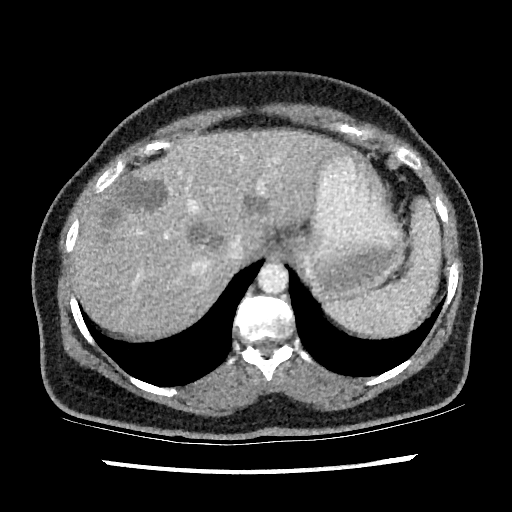
CT
4 focal liver lesion regions are bounded by {"x1": 99, "y1": 173, "x2": 164, "y2": 226}, {"x1": 189, "y1": 225, "x2": 222, "y2": 249}, {"x1": 245, "y1": 196, "x2": 264, "y2": 212}, {"x1": 101, "y1": 235, "x2": 109, "y2": 242}. The liver is bounded by {"x1": 75, "y1": 130, "x2": 353, "y2": 335}.